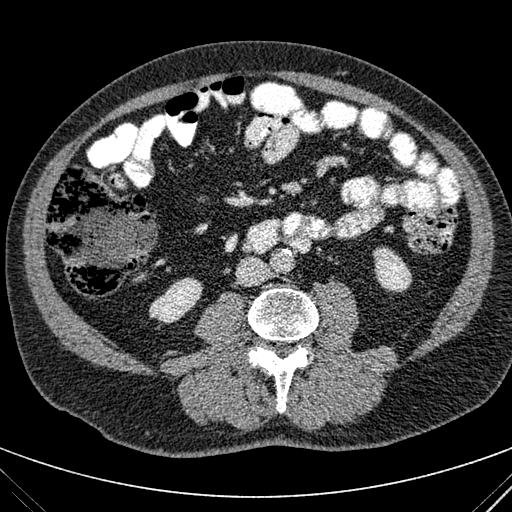 CT. 512x512. Abdomen.

kidney: 149 278 202 322, 373 248 411 291